Slice 65/155 | Brain
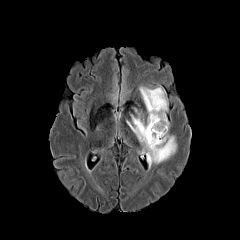
FLAIR MR.
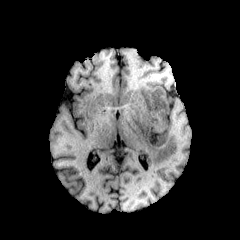
T1-weighted MR of the same slice.
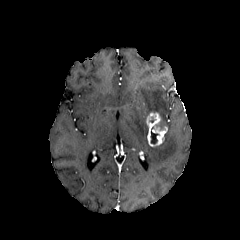
Post-contrast T1-weighted MRI.
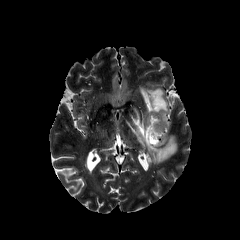
Same slice, T2-weighted MR image.
edema: box(126, 115, 176, 169); box(139, 87, 168, 121) | non-enhancing tumor core: box(140, 110, 148, 127); box(150, 129, 158, 144) | enhancing tumor: box(146, 112, 167, 147)